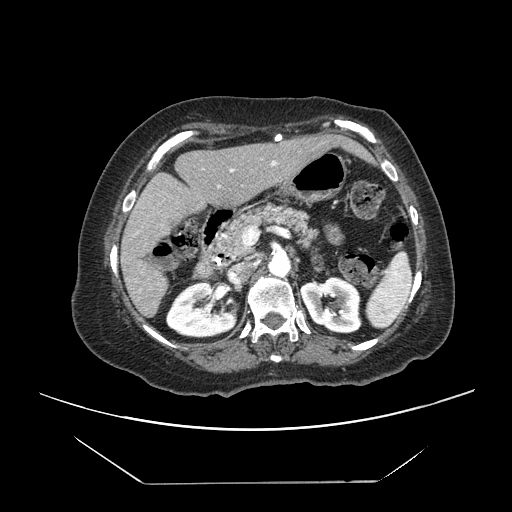 512x512; CT slice

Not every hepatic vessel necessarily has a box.
Hepatic vessel — <bbox>242, 226, 258, 246</bbox>, <bbox>230, 169, 232, 171</bbox>.